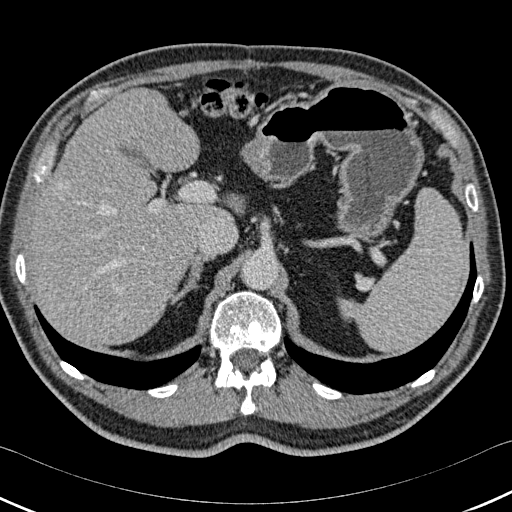

CT image

bone:
  - 473,276,483,302
  - 313,383,341,399
  - 14,254,25,283
  - 211,292,280,414
  - 411,370,434,387
  - 148,384,177,397
  - 465,184,477,211
  - 60,361,83,379
  - 34,166,46,182
lung:
  - 34,305,201,389
  - 283,242,476,394
liver:
  - 34,87,230,344